Slice index 51
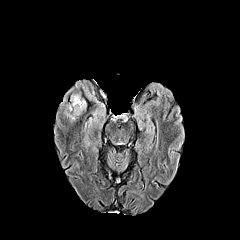
FLAIR magnetic resonance.
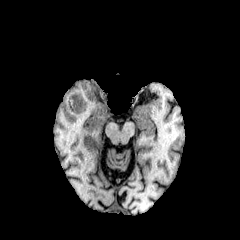
T1-weighted MR of the same slice.
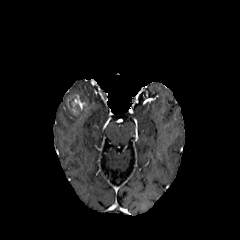
Same slice, post-contrast T1-weighted MRI.
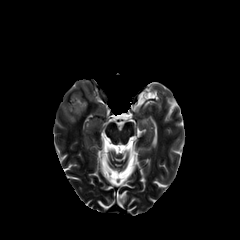
T2-weighted MR image of the same slice.
Annotated regions:
• edema: rect(65, 109, 81, 122)
• enhancing tumor: rect(66, 94, 86, 114)